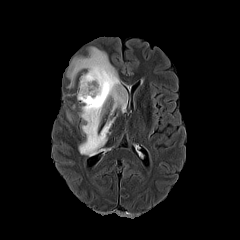
FLAIR MR.
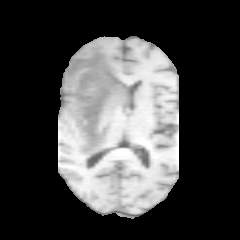
T1-weighted MR image of the same slice.
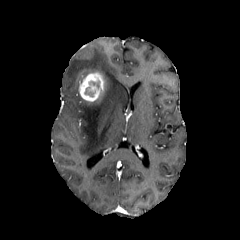
Post-contrast T1-weighted MR image.
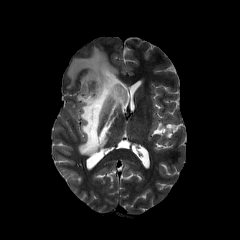
T2-weighted MR image.
Head. 240x240 px.
The edema is located at (x1=67, y1=47, x2=127, y2=156). The enhancing tumor lies within (x1=75, y1=69, x2=103, y2=101).